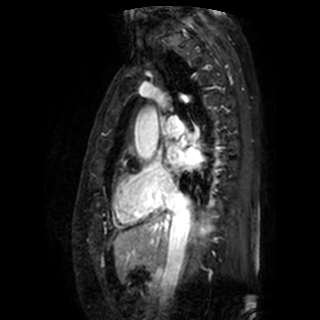

320x320 px | MRI slice
{
  "left_atrium": [
    "168, 147, 201, 171"
  ]
}